FLAIR MR image.
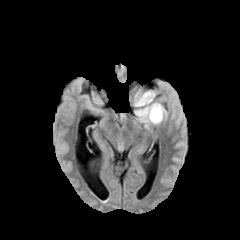
T1-weighted magnetic resonance.
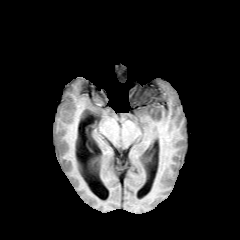
Post-contrast T1-weighted magnetic resonance.
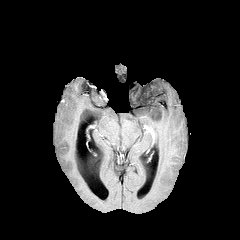
T2-weighted magnetic resonance.
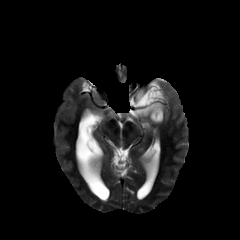
3 edema regions appear at [x1=129, y1=90, x2=136, y2=106], [x1=117, y1=65, x2=126, y2=82], [x1=133, y1=97, x2=165, y2=125]. The non-enhancing tumor core appears at [x1=134, y1=87, x2=160, y2=119].